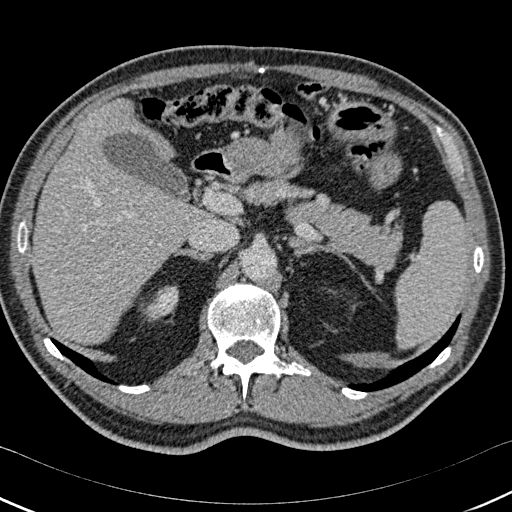

512x512, Liver, CT slice
{
  "kidney": [
    "region(149, 287, 177, 317)"
  ],
  "liver": [
    "region(33, 98, 202, 343)"
  ],
  "bone": [
    "region(429, 347, 450, 367)",
    "region(207, 283, 310, 399)",
    "region(474, 246, 483, 272)",
    "region(17, 220, 27, 252)",
    "region(342, 388, 366, 399)",
    "region(119, 385, 149, 394)",
    "region(44, 338, 63, 359)"
  ],
  "lung": [
    "region(61, 346, 118, 384)",
    "region(347, 314, 460, 391)"
  ]
}